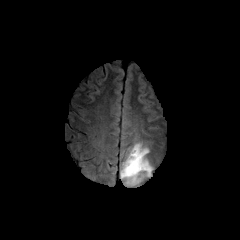
FLAIR MR image.
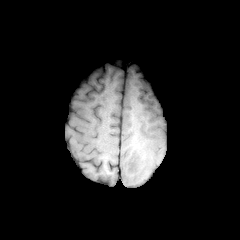
T1-weighted MR image of the same slice.
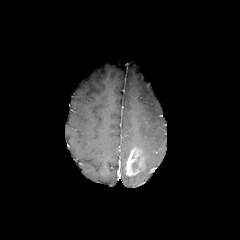
Same slice, post-contrast T1-weighted magnetic resonance.
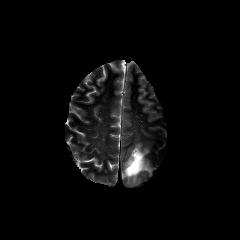
T2-weighted MR image of the same slice.
Brain
Edema = region(120, 142, 153, 185).
Enhancing tumor = region(125, 148, 144, 176).